CT; Image width 500 mm; Slice 54 of 97 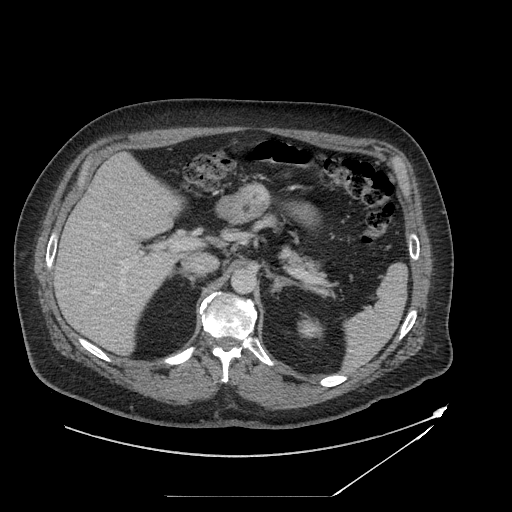

2 pancreas regions appear at x1=304 y1=283 x2=339 y2=299, x1=280 y1=246 x2=325 y2=277.